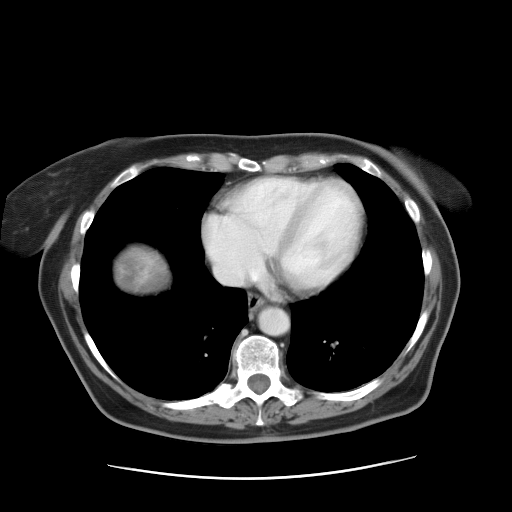

CT slice; 512x512 px

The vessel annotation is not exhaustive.
Liver tumor: bounding box 120:254:164:287.
Hepatic vessel: bounding box 211:257:217:267, 208:239:210:245, 221:269:252:285.